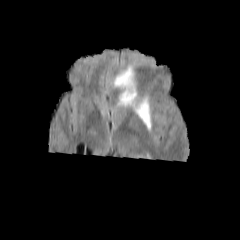
FLAIR MR.
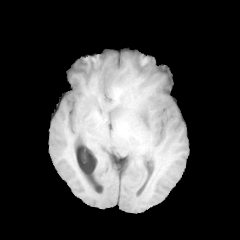
Same slice, T1-weighted MRI.
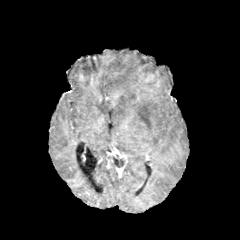
Post-contrast T1-weighted magnetic resonance of the same slice.
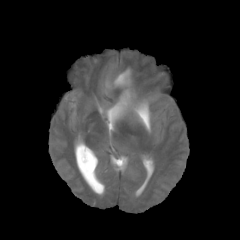
T2-weighted MR image of the same slice.
240x240 px.
The edema lies within x1=109 y1=67 x2=153 y2=129.